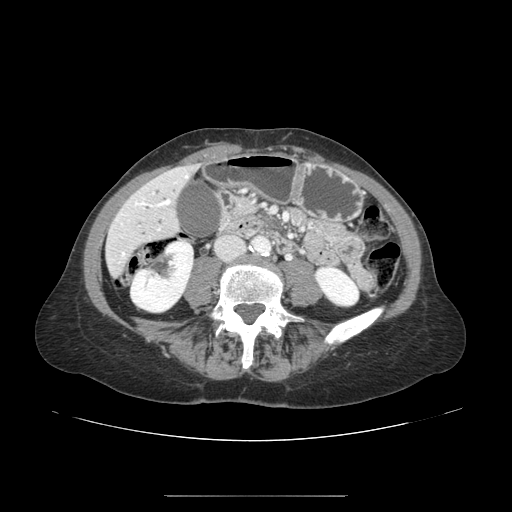 CT
The pancreas appears at box(259, 219, 269, 225).